Image size 512x512; Slice index 14; CT slice

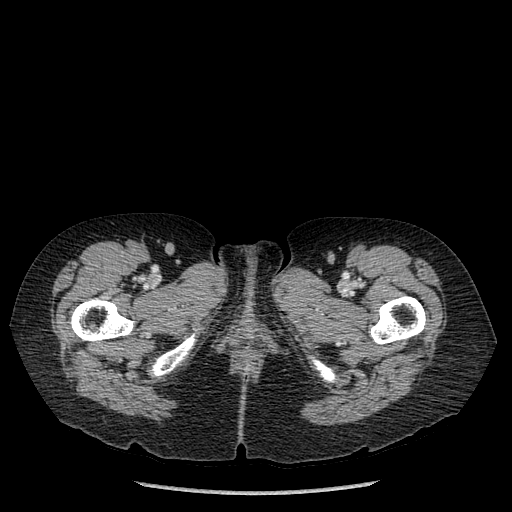

<segmentation>
  <bone>311 357 336 382, 150 333 195 377, 70 298 133 342, 369 296 425 344</bone>
</segmentation>